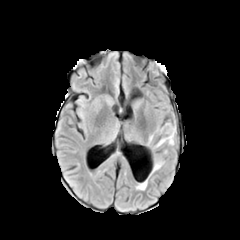
FLAIR magnetic resonance.
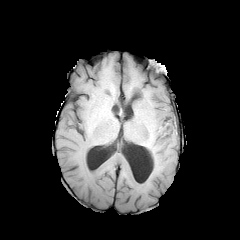
T1-weighted MR.
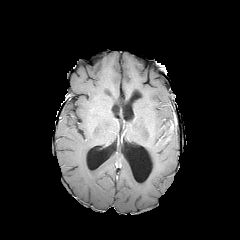
Post-contrast T1-weighted MR of the same slice.
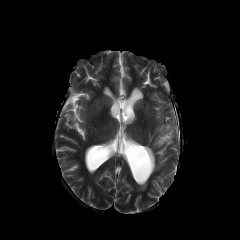
T2-weighted magnetic resonance.
Brain
Edema at region(166, 122, 176, 144); region(136, 180, 147, 190); region(152, 158, 164, 173).
Non-enhancing tumor core at region(159, 128, 172, 142).